Abdomen | CT image

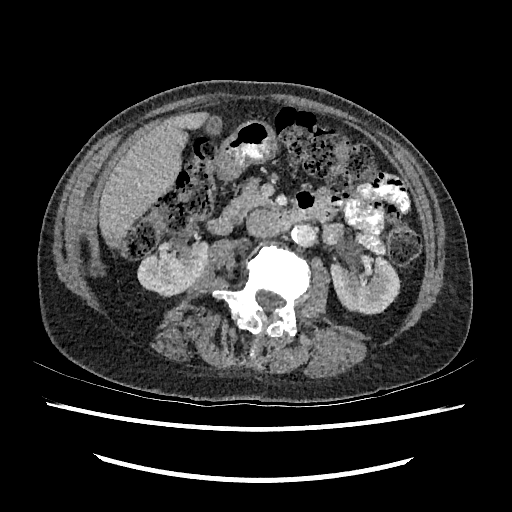

2 focal liver lesion regions are bounded by box=[109, 233, 122, 245]; box=[142, 141, 152, 149]. The liver is bounded by box=[100, 112, 207, 247]. 2 kidney regions are bounded by box=[331, 256, 399, 313]; box=[138, 243, 207, 295].